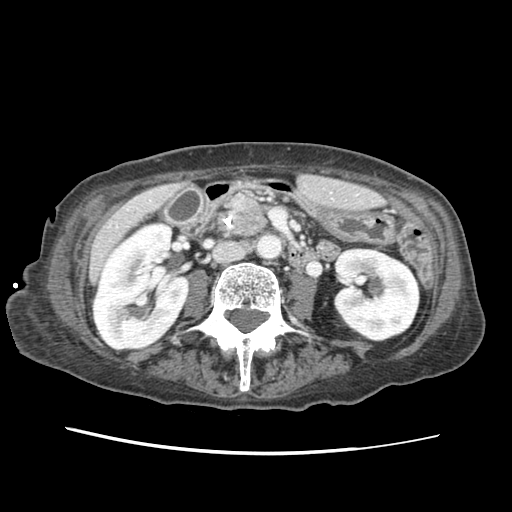

CT slice. Abdomen.
Pancreatic tumor = (x1=234, y1=201, x2=261, y2=230).
Pancreas = (x1=231, y1=197, x2=266, y2=235).